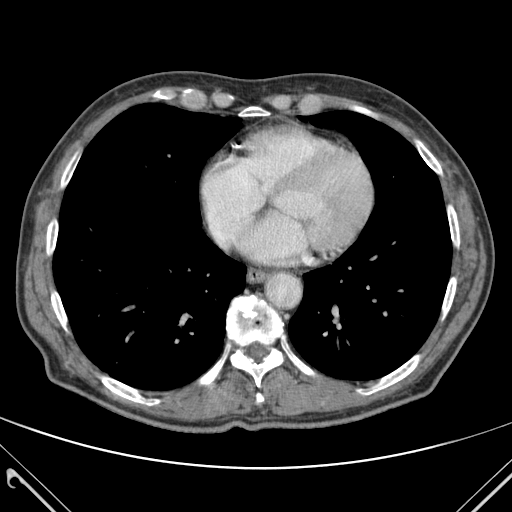 CT scan slice

lung:
  - box(288, 111, 451, 379)
  - box(53, 103, 246, 389)
bone:
  - box(51, 288, 66, 328)
  - box(284, 346, 313, 374)
  - box(200, 359, 223, 384)
  - box(47, 215, 57, 257)
  - box(448, 206, 459, 245)
  - box(239, 107, 269, 115)
  - box(355, 107, 380, 117)
  - box(360, 355, 418, 394)
  - box(61, 156, 77, 189)
  - box(442, 278, 455, 316)
  - box(226, 295, 284, 345)
  - box(231, 349, 282, 386)
  - box(417, 141, 441, 173)
  - box(102, 377, 159, 405)